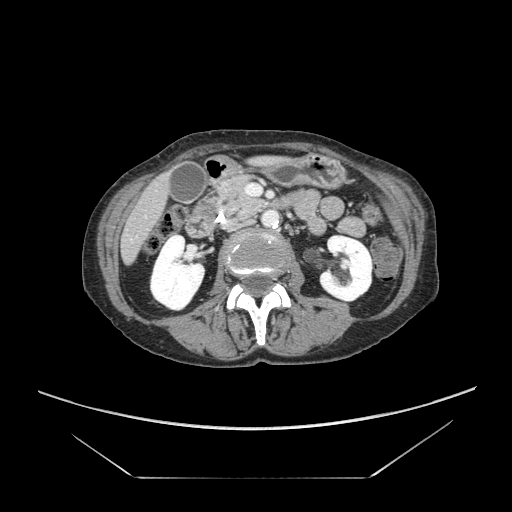

CT
Pancreatic tumor = x1=202, y1=203, x2=216, y2=221.
Pancreas = x1=211, y1=172, x2=268, y2=230.